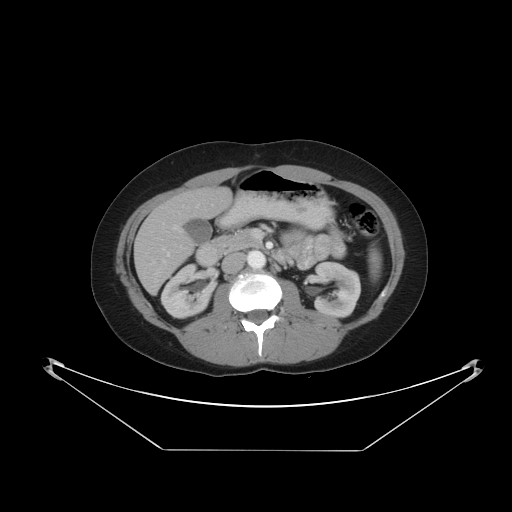
Computed tomography, Liver
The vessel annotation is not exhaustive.
Segmented structures:
* hepatic vessel: <bbox>167, 252, 169, 255</bbox>, <bbox>162, 260, 165, 262</bbox>, <bbox>152, 260, 154, 264</bbox>, <bbox>173, 225, 181, 231</bbox>, <bbox>196, 205, 198, 207</bbox>